Slice index 248; 512x512 px; Computed tomography

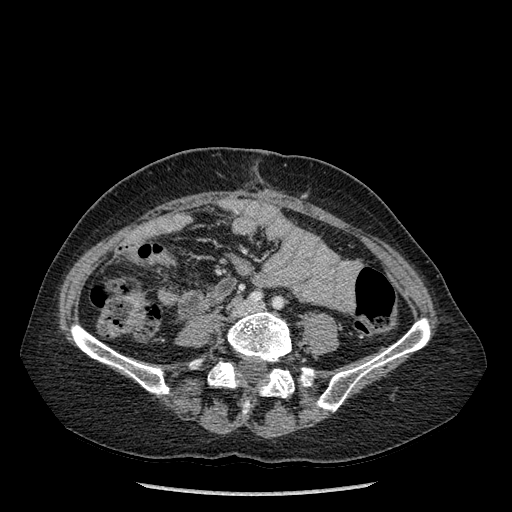

Bone at <bbox>300, 367, 314, 386</bbox>, <bbox>190, 360, 201, 368</bbox>, <bbox>208, 361, 239, 387</bbox>, <bbox>71, 324, 168, 394</bbox>, <bbox>242, 400, 249, 413</bbox>, <bbox>316, 318, 430, 411</bbox>, <bbox>259, 369, 294, 397</bbox>, <bbox>227, 310, 291, 361</bbox>.